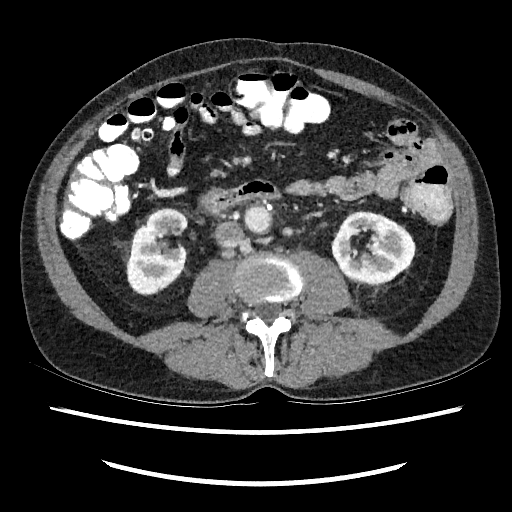
Computed tomography; Abdomen

kidney:
  - box=[332, 212, 414, 283]
  - box=[128, 209, 186, 293]